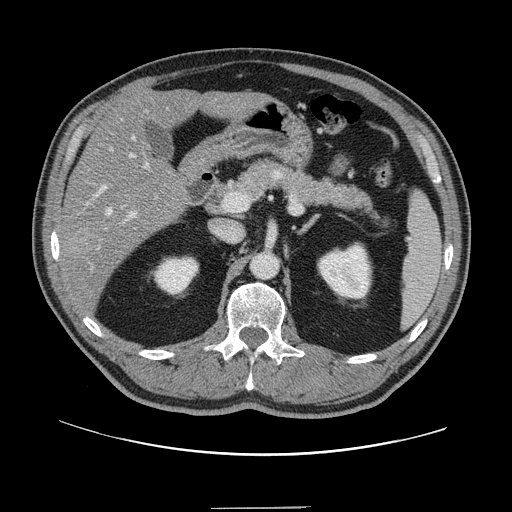
Abdomen. CT scan slice. 512x512 px.
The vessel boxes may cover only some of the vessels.
Segmented structures:
* liver tumor: region(70, 229, 98, 252)
* hepatic vessel: region(111, 148, 112, 150); region(98, 247, 99, 249); region(127, 212, 135, 219); region(122, 222, 124, 224); region(92, 267, 93, 268); region(144, 162, 149, 169); region(95, 185, 106, 197); region(106, 208, 111, 215); region(130, 154, 135, 157); region(133, 136, 135, 139); region(86, 202, 89, 206)